T2-weighted magnetic resonance.
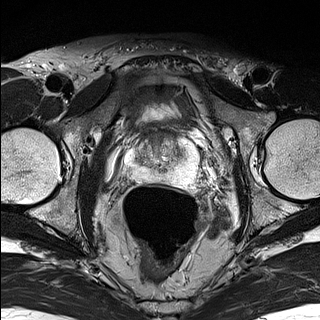
ADC MR.
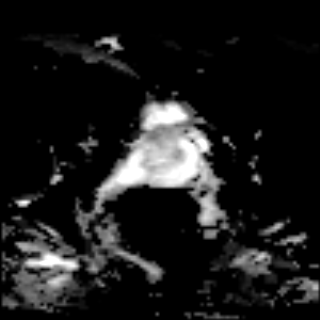
Prostate transition zone — x1=135 y1=137 x2=182 y2=170.
Prostate peripheral zone — x1=126 y1=139 x2=197 y2=184.